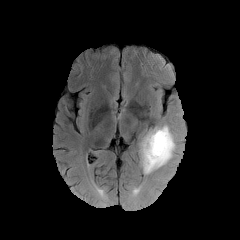
FLAIR MR image.
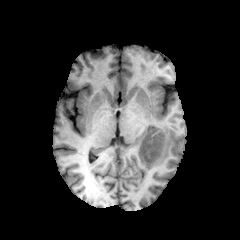
T1-weighted MR image.
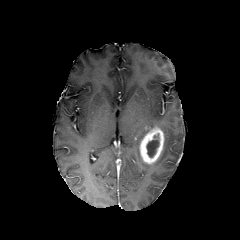
Post-contrast T1-weighted MRI.
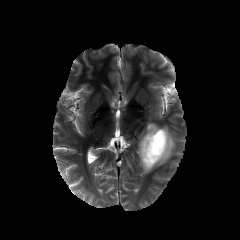
Same slice, T2-weighted magnetic resonance.
Brain
The non-enhancing tumor core is located at <box>147,134,159,157</box>. The enhancing tumor is located at <box>140,127,164,163</box>. The edema is located at <box>139,125,176,175</box>.